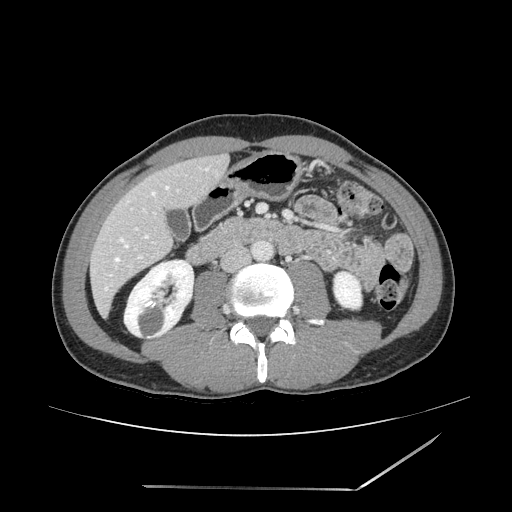
Computed tomography.
Pancreas: (x1=211, y1=218, x2=242, y2=236).